FLAIR MR image.
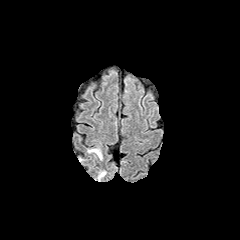
T1-weighted MRI.
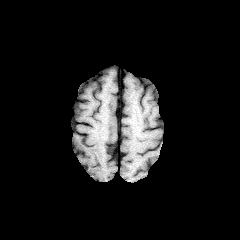
Post-contrast T1-weighted magnetic resonance.
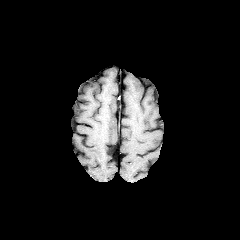
T2-weighted MR.
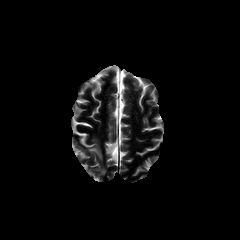
Brain
The edema is at rect(79, 139, 106, 179).